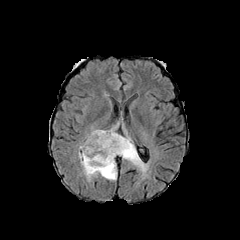
FLAIR magnetic resonance.
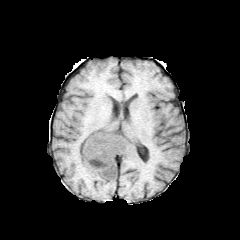
Same slice, T1-weighted MR image.
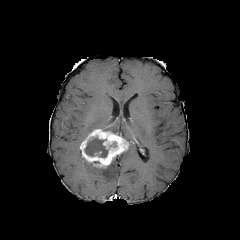
Post-contrast T1-weighted magnetic resonance of the same slice.
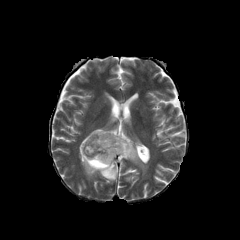
T2-weighted MR image.
Head
<segmentation>
  <enhancing_tumor>79, 129, 130, 168</enhancing_tumor>
  <edema>99, 117, 147, 171; 78, 148, 117, 181</edema>
  <non-enhancing_tumor_core>85, 138, 107, 157</non-enhancing_tumor_core>
</segmentation>